Slice 58/155, Field of view 240 mm wide, 1.00 mm slice spacing, Brain
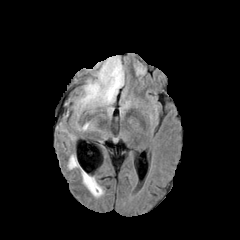
FLAIR MRI.
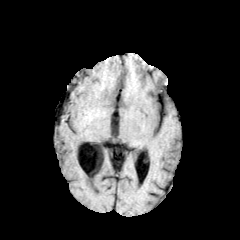
T1-weighted MR.
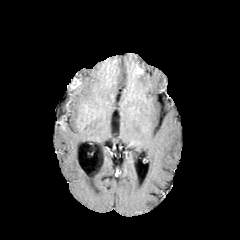
Post-contrast T1-weighted magnetic resonance.
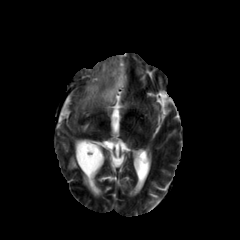
T2-weighted magnetic resonance.
3 edema regions appear at bbox(77, 57, 125, 114); bbox(67, 153, 79, 169); bbox(80, 168, 104, 197).